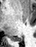

Medial temporal lobe | MR image
<segmentation>
  <posterior_hippocampus>(10, 37, 23, 42)</posterior_hippocampus>
</segmentation>